240x240. Field of view 240x240 mm. Slice 90 of 155.
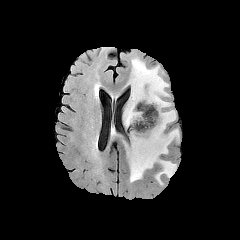
FLAIR magnetic resonance.
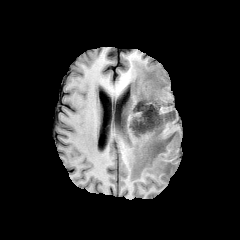
T1-weighted MR image.
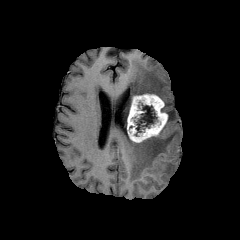
Same slice, post-contrast T1-weighted MR.
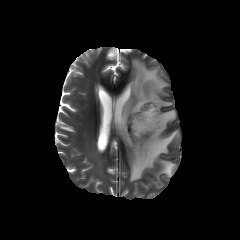
Same slice, T2-weighted MR image.
Edema: bounding box x1=123 y1=58 x2=179 y2=183.
Non-enhancing tumor core: bounding box x1=127 y1=102 x2=157 y2=139, x1=124 y1=99 x2=132 y2=124, x1=150 y1=142 x2=165 y2=157.
Enhancing tumor: bounding box x1=127 y1=94 x2=167 y2=142.